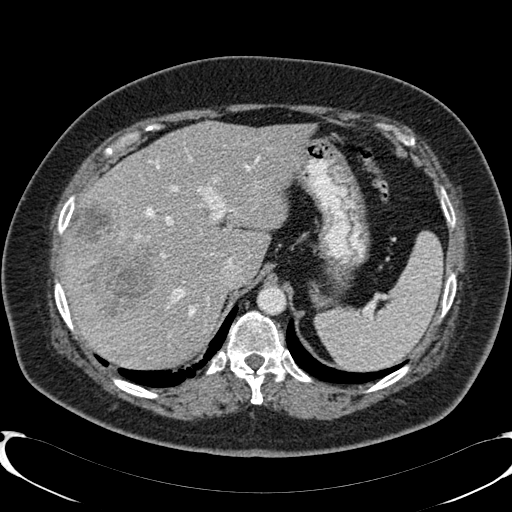

CT slice
Findings:
- hepatic lesion: (x1=71, y1=202, x2=156, y2=319)
- liver: (x1=64, y1=122, x2=318, y2=368)